Field of view 240x240 mm, Slice 107 of 155
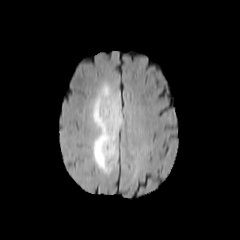
FLAIR MR.
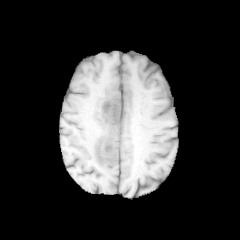
T1-weighted magnetic resonance of the same slice.
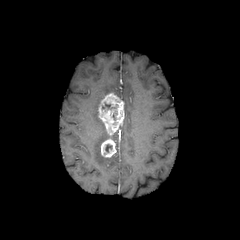
Same slice, post-contrast T1-weighted MRI.
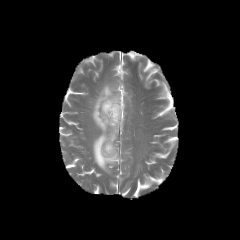
T2-weighted MR image.
2 non-enhancing tumor core regions are located at x1=101, y1=101, x2=116, y2=110; x1=104, y1=144, x2=112, y2=153. 2 enhancing tumor regions appear at x1=100, y1=139, x2=117, y2=157; x1=98, y1=93, x2=124, y2=135. The edema lies within x1=92, y1=82, x2=119, y2=174.